Slice index 3, Pelvis, Image size 320x320
T2-weighted MRI.
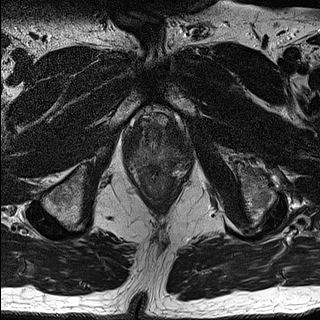
ADC MR image.
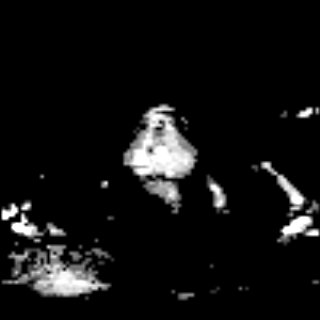
• prostate peripheral zone: bbox(126, 133, 183, 171)
• prostate transition zone: bbox(143, 129, 167, 153)